512x512. CT image.

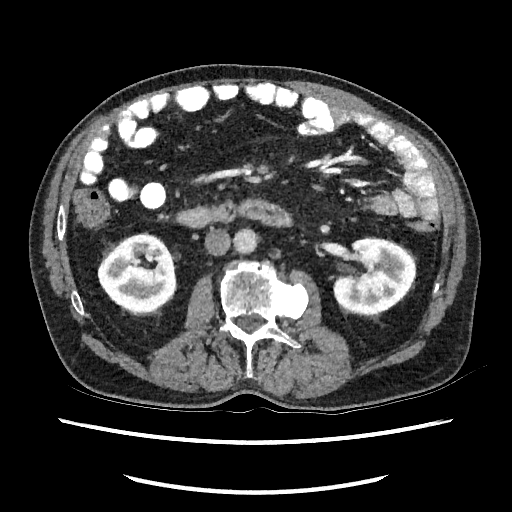
kidney:
  - 98, 233, 176, 315
  - 333, 237, 415, 315